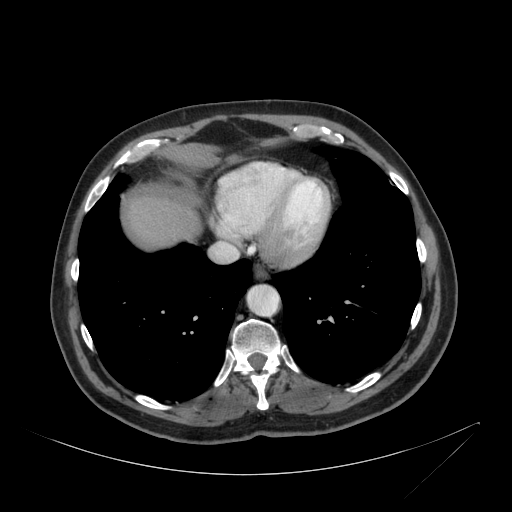 512x512, CT scan slice
{"liver": ["130, 195, 198, 242"]}